FLAIR MRI.
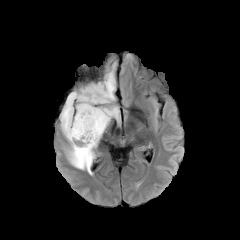
T1-weighted MR.
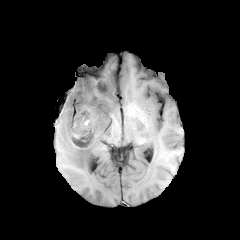
Post-contrast T1-weighted MR.
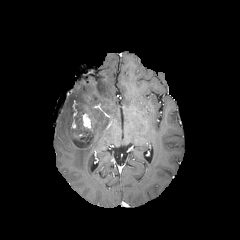
T2-weighted MR.
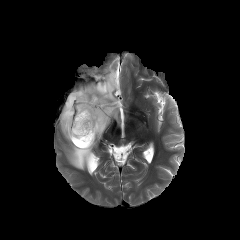
{
  "edema": [
    "(59,70,119,174)"
  ],
  "enhancing_tumor": [
    "(82,112,92,128)"
  ],
  "non-enhancing_tumor_core": [
    "(73,97,109,148)"
  ]
}